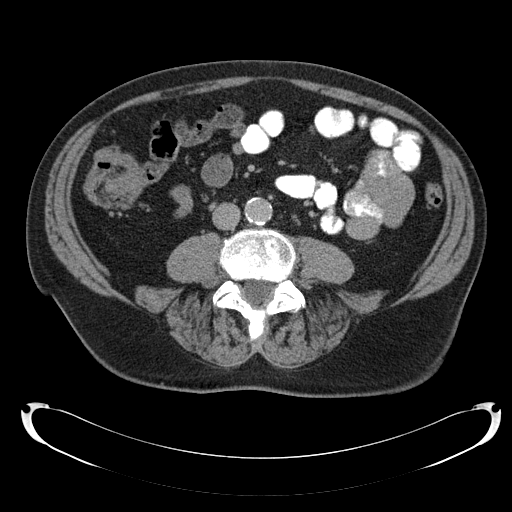
CT scan slice, 512x512 px
2 colon tumor regions are located at 83, 168, 105, 201; 94, 148, 146, 198.